38x51 px; MRI slice; Hippocampus
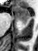

anterior hippocampus: 13,6,30,22